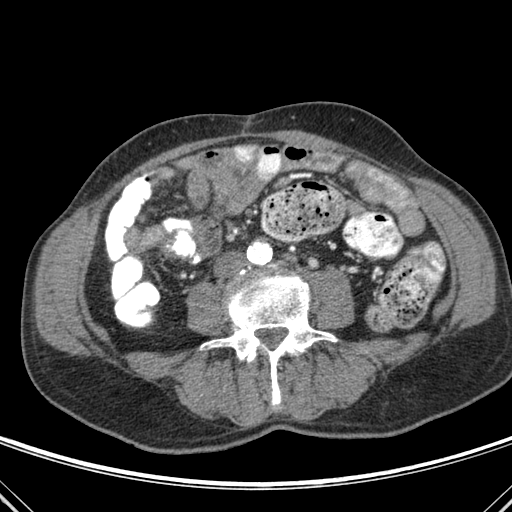

CT slice, Image size 512x512

Bone at (201,272,337,405).